Computed tomography. 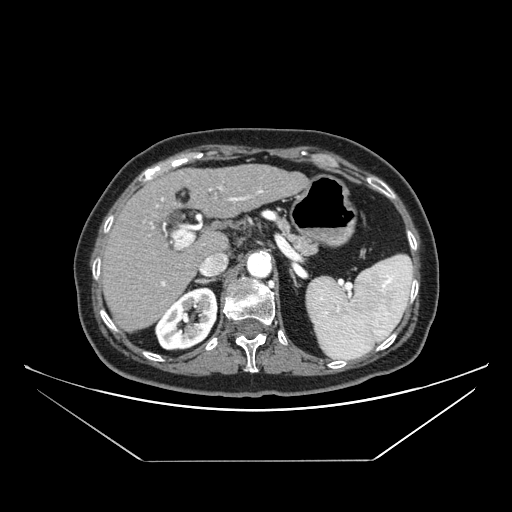
* pancreas: region(274, 215, 318, 255)